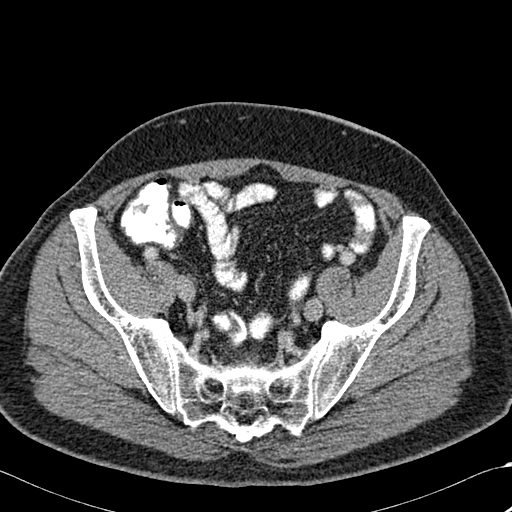 CT slice
Annotated regions:
• bone: left=70, top=207, right=429, bottom=441